CT; 512x512
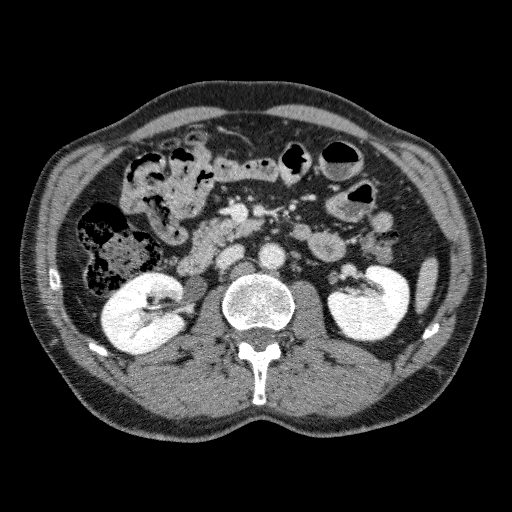

kidney: {"x1": 328, "y1": 266, "x2": 408, "y2": 339}, {"x1": 102, "y1": 273, "x2": 183, "y2": 353}